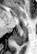
Medial temporal lobe; MRI slice

Posterior hippocampus = l=13, t=30, r=26, b=45.